Image width 390 mm; Image size 512x512; Liver; CT scan slice
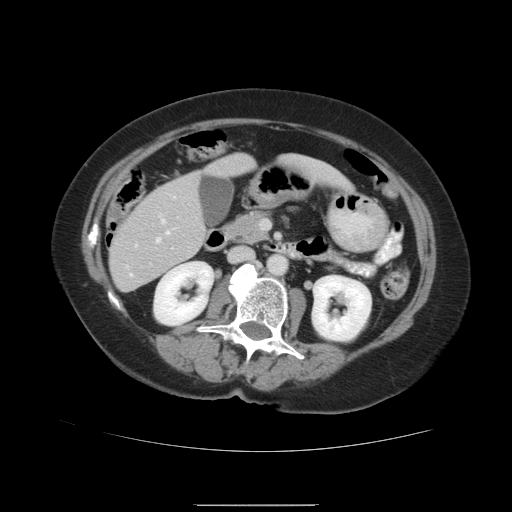
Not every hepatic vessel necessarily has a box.
hepatic vessel: region(162, 219, 165, 223); region(126, 266, 129, 268); region(130, 273, 133, 276); region(167, 230, 170, 234); region(211, 167, 216, 170); region(156, 238, 161, 242); region(150, 263, 152, 265); region(174, 196, 176, 198); region(135, 244, 137, 246)